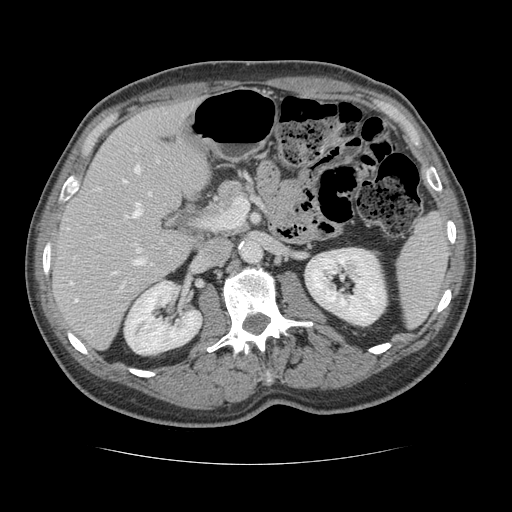
Image size 512x512; Liver; CT scan slice
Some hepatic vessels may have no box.
{
  "hepatic_vessel": [
    {"x1": 75, "y1": 299, "x2": 77, "y2": 301},
    {"x1": 150, "y1": 262, "x2": 151, "y2": 264},
    {"x1": 132, "y1": 203, "x2": 141, "y2": 217},
    {"x1": 134, "y1": 258, "x2": 144, "y2": 263},
    {"x1": 125, "y1": 216, "x2": 130, "y2": 217},
    {"x1": 148, "y1": 192, "x2": 150, "y2": 195},
    {"x1": 111, "y1": 272, "x2": 116, "y2": 273},
    {"x1": 156, "y1": 159, "x2": 158, "y2": 161},
    {"x1": 70, "y1": 282, "x2": 72, "y2": 283},
    {"x1": 123, "y1": 180, "x2": 126, "y2": 182},
    {"x1": 118, "y1": 283, "x2": 123, "y2": 291},
    {"x1": 135, "y1": 165, "x2": 139, "y2": 172},
    {"x1": 137, "y1": 247, "x2": 141, "y2": 251},
    {"x1": 95, "y1": 187, "x2": 101, "y2": 189}
  ]
}